Abdomen; 512x512; CT

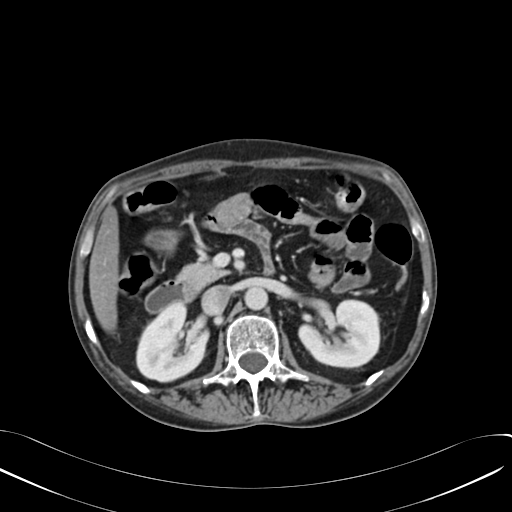
• liver: [90, 207, 119, 328]
• kidney: [137, 303, 207, 380], [300, 301, 378, 366]